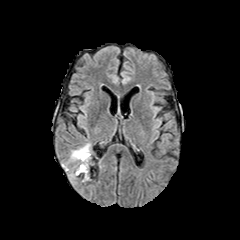
FLAIR magnetic resonance.
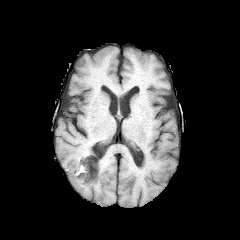
T1-weighted magnetic resonance.
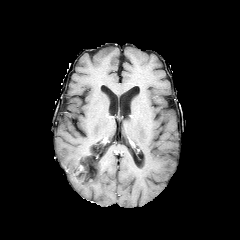
Post-contrast T1-weighted MRI.
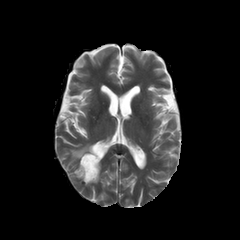
T2-weighted MR.
Image size 240x240.
Non-enhancing tumor core = [79, 149, 95, 175].
Edema = [62, 142, 92, 181].